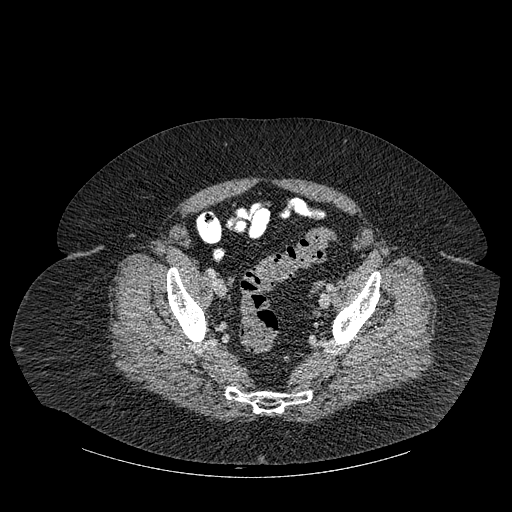 Image size 512x512 | CT image
<segmentation>
  <bone>(332,272,380,347), (167,267,205,342), (225,386,311,413)</bone>
</segmentation>